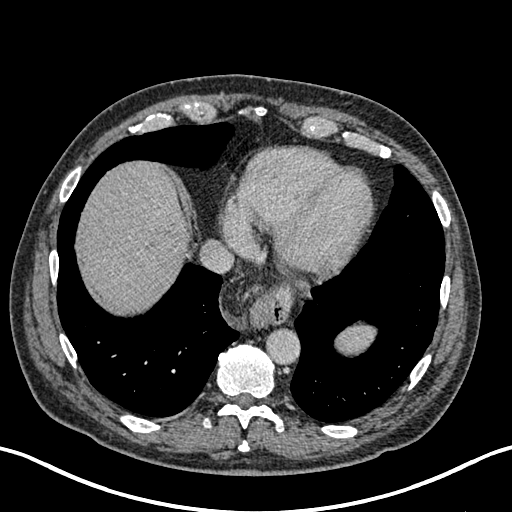 CT image
liver: [x1=78, y1=161, x2=188, y2=313] | focal liver lesion: [x1=144, y1=241, x2=154, y2=250]